CT scan slice. Slice 42 of 216.

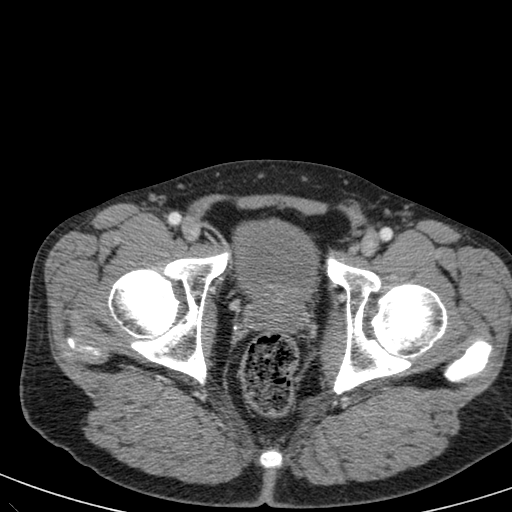 <segmentation>
  <urinary_bladder><box>229,219,318,299</box></urinary_bladder>
</segmentation>